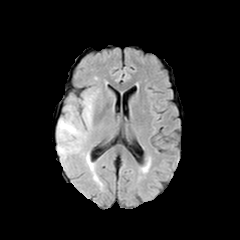
FLAIR magnetic resonance.
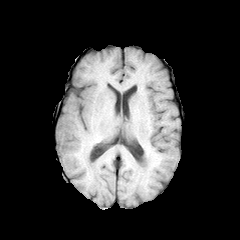
T1-weighted MR image.
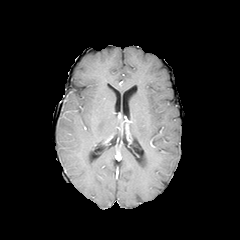
Post-contrast T1-weighted MR image of the same slice.
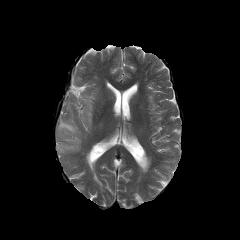
T2-weighted magnetic resonance.
Brain.
edema:
  - {"x1": 56, "y1": 105, "x2": 87, "y2": 158}
  - {"x1": 82, "y1": 91, "x2": 96, "y2": 130}